Magnetic resonance. Slice 13/29. Medial temporal lobe. Image size 38x52.
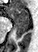 Annotated regions:
• posterior hippocampus: 16 23 28 37
• anterior hippocampus: 7 7 29 22